Field of view 400 mm wide, 1.37 mm slice spacing, Slice index 72, MRI slice
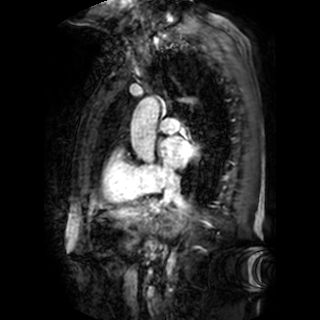
The left atrium appears at (x1=160, y1=136, x2=197, y2=167).